CT scan slice. Abdomen. Slice 364/588.

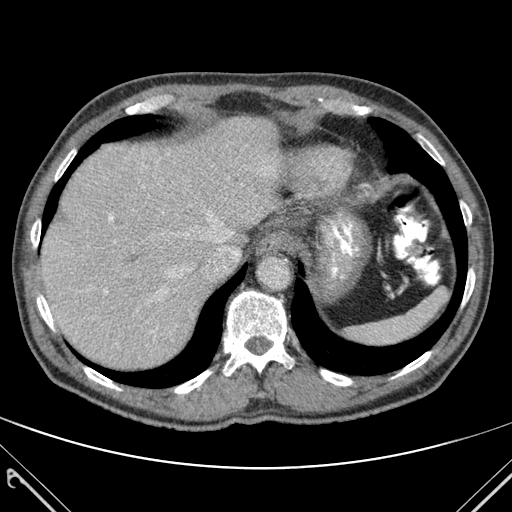

<segmentation>
  <liver>x1=41 y1=116 x2=279 y2=370</liver>
  <lung>x1=291 y1=118 x2=467 y2=375, x1=42 y1=115 x2=156 y2=229, x1=87 y1=265 x2=246 y2=388</lung>
  <bone>x1=175 y1=370 x2=211 y2=393, x1=419 y1=136 x2=443 y2=164, x1=462 y1=270 x2=474 y2=304, x1=461 y1=202 x2=471 y2=224, x1=321 y1=370 x2=351 y2=385, x1=31 y1=220 x2=40 y2=247, x1=224 y1=291 x2=291 y2=375, x1=37 y1=295 x2=53 y2=329, x1=397 y1=352 x2=430 y2=375, x1=55 y1=150 x2=75 y2=180, x1=84 y1=368 x2=119 y2=389</bone>
</segmentation>